CT; Slice 38/131
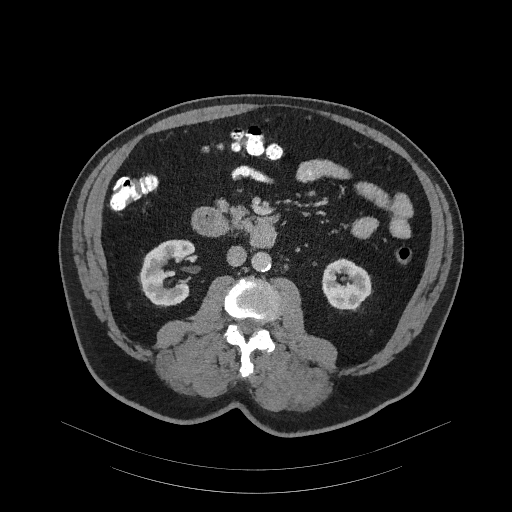

Pancreas — 218,200,274,232.